34x47, MRI 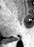

• posterior hippocampus: region(7, 38, 19, 42)